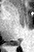
Image size 34x52 | MR

Posterior hippocampus = rect(8, 39, 21, 45).